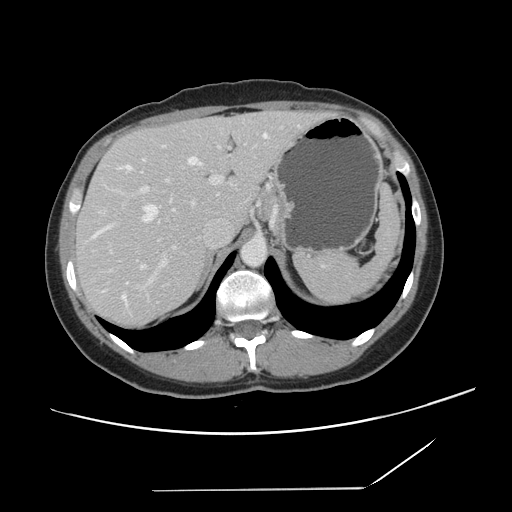
Computed tomography.

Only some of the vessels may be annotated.
<segmentation partial="true">
  <hepatic_vessel shown="15" total="19">192 202 194 204, 141 265 146 268, 140 186 147 192, 162 145 164 147, 172 209 174 210, 147 277 153 284, 172 246 174 247, 188 157 201 164, 159 258 165 267, 210 176 222 183, 122 294 127 306, 118 165 131 171, 143 205 157 221, 263 133 267 137, 91 226 110 238</hepatic_vessel>
</segmentation>